CT scan slice | Slice 32/455
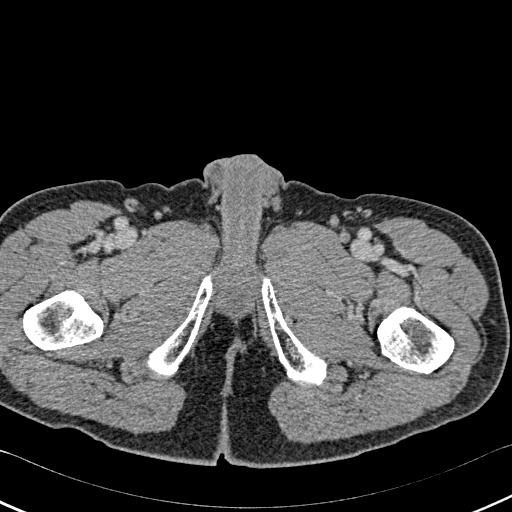

bone: (x1=23, y1=291, x2=102, y2=349), (x1=148, y1=275, x2=212, y2=375), (x1=261, y1=277, x2=326, y2=384), (x1=377, y1=307, x2=453, y2=373)